FLAIR MR image.
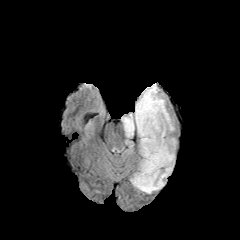
T1-weighted MR image.
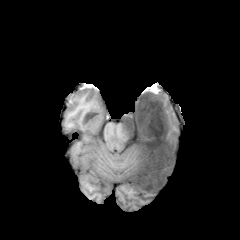
Post-contrast T1-weighted magnetic resonance.
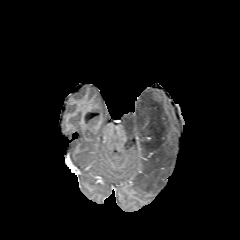
T2-weighted MR image.
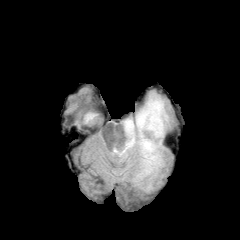
240x240.
edema: [122,88,173,193] | non-enhancing tumor core: [124,99,169,191]